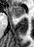

Hippocampus | MR image
anterior_hippocampus:
  - [x1=10, y1=6, x2=25, y2=18]